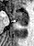

MRI; Medial temporal lobe; Image size 34x46
2 anterior hippocampus regions appear at <box>8,10,28,20</box>, <box>6,10,7,12</box>. The posterior hippocampus is bounded by <box>17,21,28,25</box>.